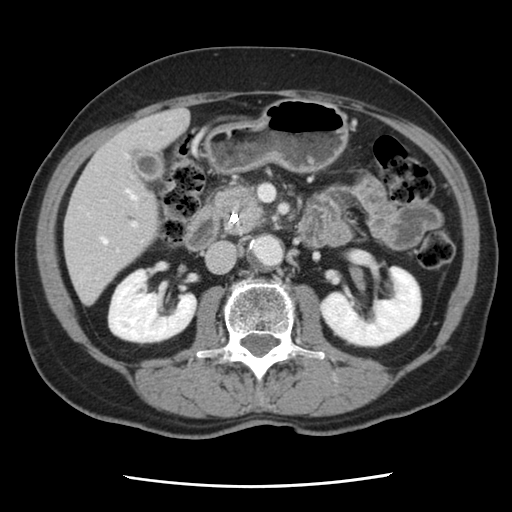 512x512, CT scan slice, Abdomen
Pancreas: bounding box (231,182,256,191).
Pancreatic tumor: bounding box (213,185,265,236).